CT image. 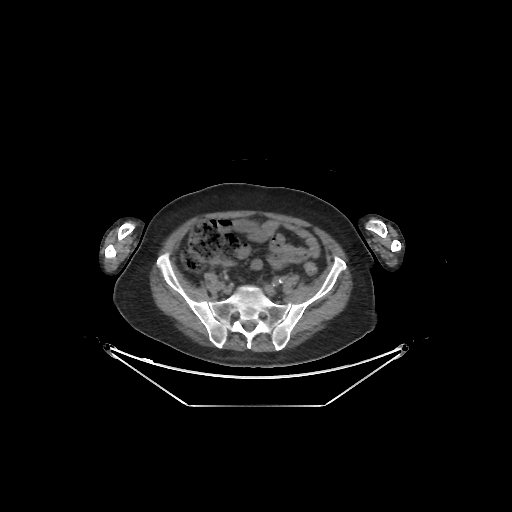 Bone at bbox(367, 220, 387, 237); bbox(391, 240, 400, 251); bbox(118, 223, 134, 240); bbox(157, 253, 345, 350); bbox(105, 245, 115, 258).